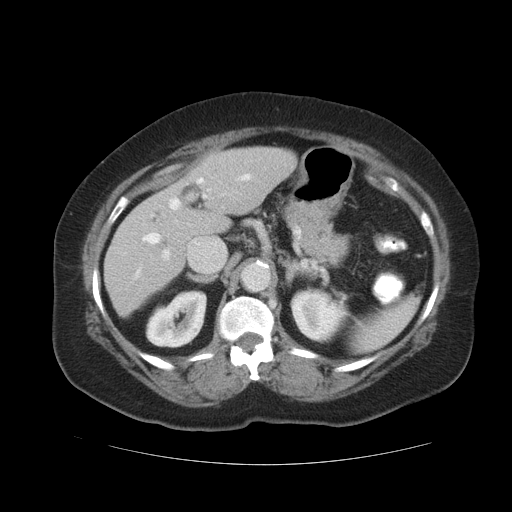
Computed tomography. Image size 512x512.

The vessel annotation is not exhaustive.
7 hepatic vessel regions appear at 170:200:179:209, 242:174:248:179, 197:177:203:183, 143:233:159:243, 136:270:139:275, 203:194:206:197, 163:250:168:258.